FLAIR MR.
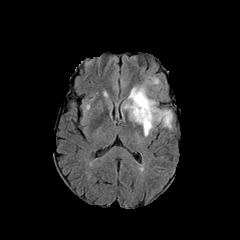
T1-weighted MRI.
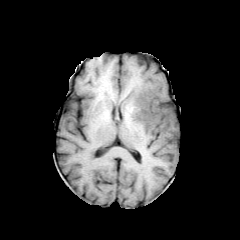
Post-contrast T1-weighted MR.
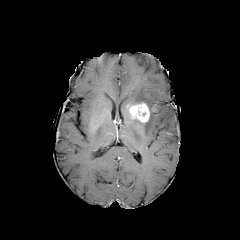
T2-weighted MR.
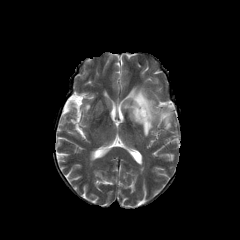
240x240, Brain
The enhancing tumor lies within <bbox>129, 103, 149, 123</bbox>. The edema is located at <bbox>128, 86, 172, 136</bbox>.